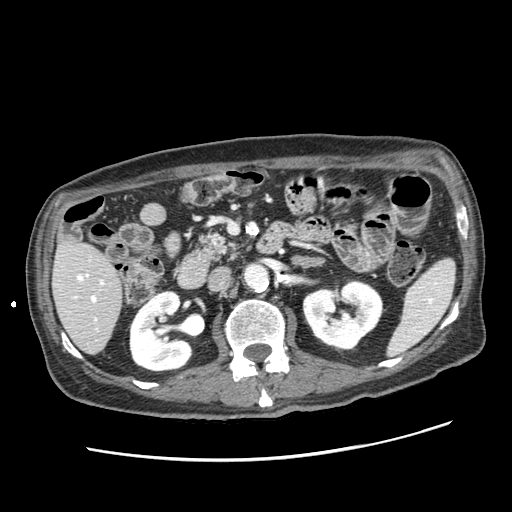
CT slice; Abdomen

{"pancreas": ["201:234:230:259"]}